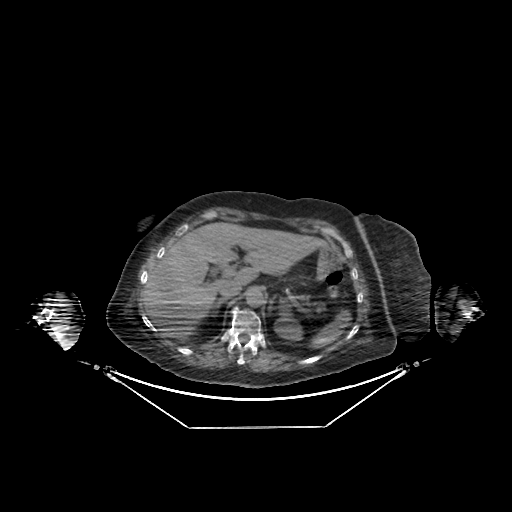

CT
The kidney lies within 274,310,302,340. The liver is bounded by 142,220,324,344.